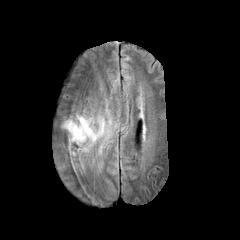
FLAIR MRI.
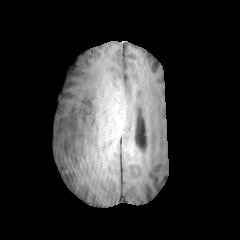
T1-weighted MR of the same slice.
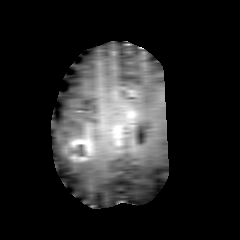
Post-contrast T1-weighted MR.
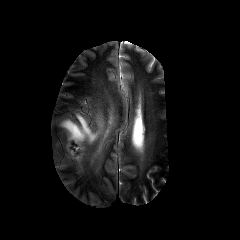
T2-weighted MRI.
The non-enhancing tumor core lies within l=66, t=141, r=93, b=162. The edema lies within l=62, t=113, r=104, b=144. The enhancing tumor is located at l=72, t=140, r=92, b=151.